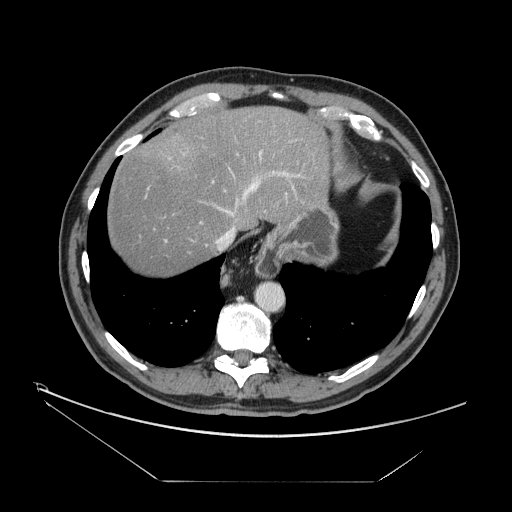

Liver. CT image.

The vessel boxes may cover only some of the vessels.
Hepatic vessel: bounding box 220, 208, 233, 214; 259, 151, 261, 157; 244, 179, 258, 196; 274, 172, 289, 176; 231, 228, 234, 230.